FLAIR MR image.
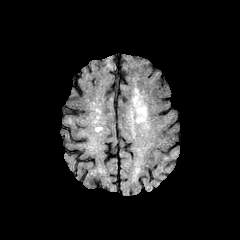
T1-weighted MR.
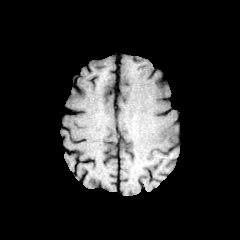
Post-contrast T1-weighted MRI.
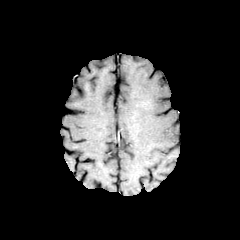
T2-weighted MRI.
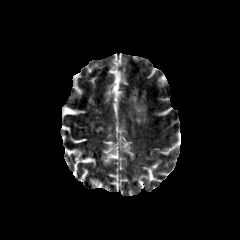
Head. 240x240 px.
<segmentation>
  <edema>136, 107, 146, 122</edema>
</segmentation>